FLAIR magnetic resonance.
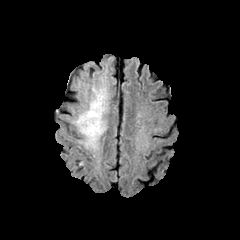
T1-weighted MR.
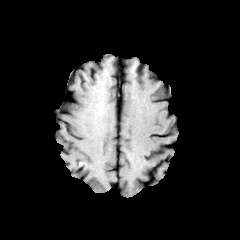
Post-contrast T1-weighted MR.
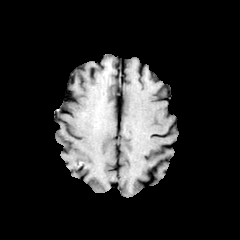
T2-weighted MR image.
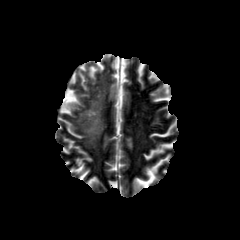
Head
The non-enhancing tumor core is at [x1=93, y1=96, x2=103, y2=129]. The edema is located at [x1=76, y1=87, x2=106, y2=147].